512x512 px; Head; Computed tomography; Slice 521/560 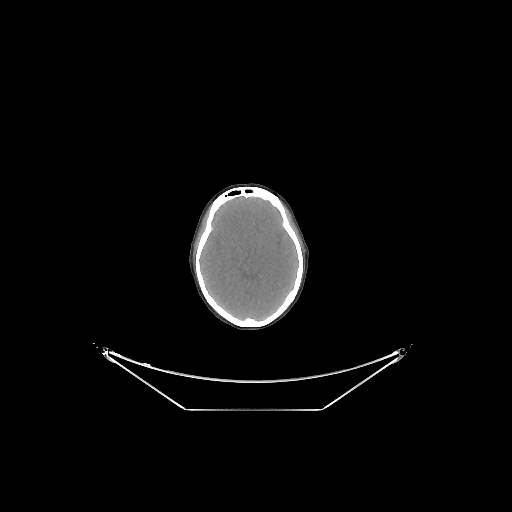 brain:
  - bbox(199, 196, 298, 321)